FLAIR MR image.
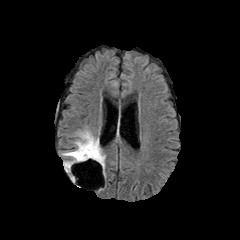
T1-weighted MRI.
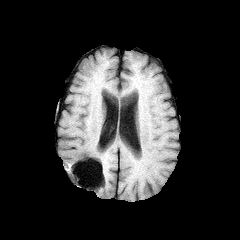
Post-contrast T1-weighted magnetic resonance.
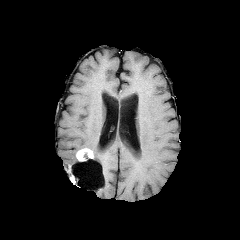
T2-weighted MRI.
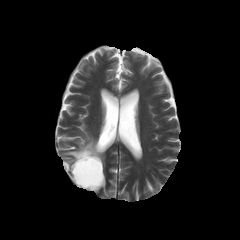
240x240. Head.
Findings:
- edema: box(62, 128, 105, 173)
- enhancing tumor: box(76, 148, 94, 161)
- non-enhancing tumor core: box(83, 147, 102, 165)